Field of view 422 mm wide, 1.50 mm slice spacing, Abdomen, Computed tomography 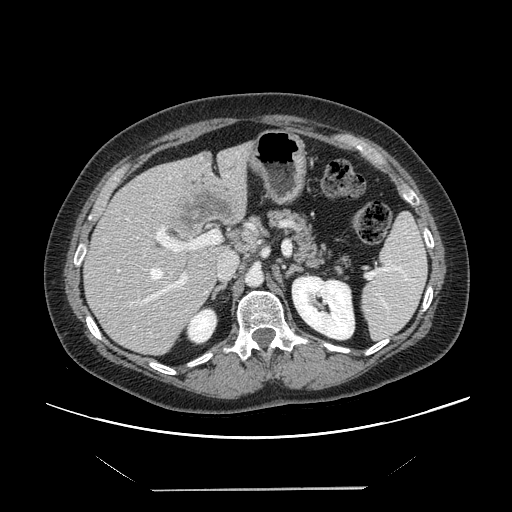 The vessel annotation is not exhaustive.
Hepatic vessel: bounding box <bbox>149, 267, 163, 280</bbox>, <bbox>129, 273, 187, 305</bbox>, <bbox>155, 226, 220, 252</bbox>, <bbox>117, 269, 119, 271</bbox>, <bbox>218, 252, 236, 278</bbox>.
Liver tumor: bounding box <bbox>169, 183, 238, 238</bbox>.